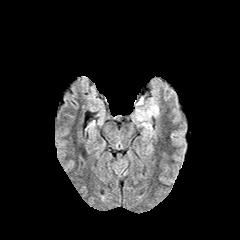
FLAIR MRI.
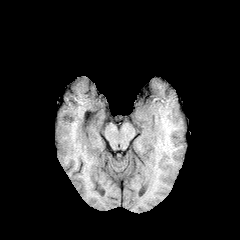
T1-weighted MRI.
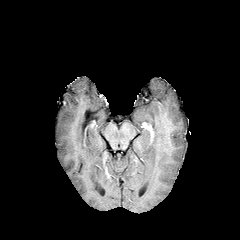
Post-contrast T1-weighted MR image.
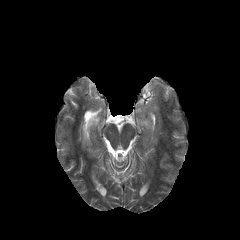
Same slice, T2-weighted MR.
Image size 240x240
Edema = 136:93:158:129.